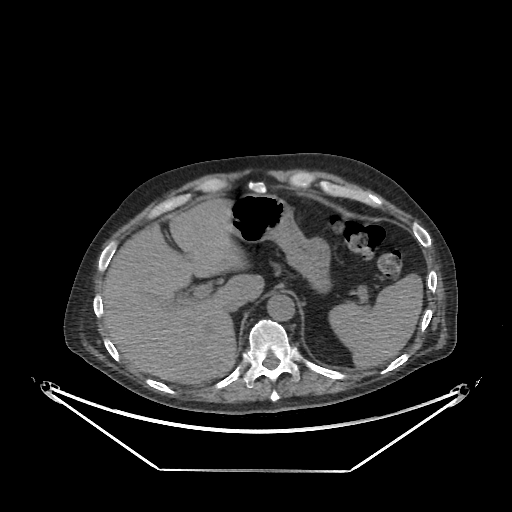

CT image

The liver lies within 99:198:263:383.